Slice 118 of 155; Brain; 240x240 px
FLAIR MR image.
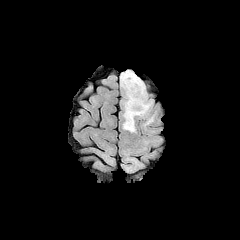
T1-weighted magnetic resonance.
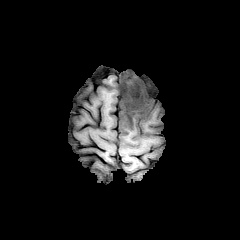
Post-contrast T1-weighted magnetic resonance.
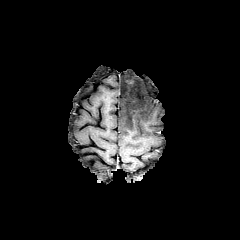
T2-weighted MR.
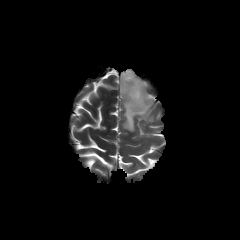
The edema is located at 120:70:153:131. 2 non-enhancing tumor core regions are located at 125:76:133:85, 128:91:143:121.